512x512 | Field of view 422x422 mm | CT image | Liver

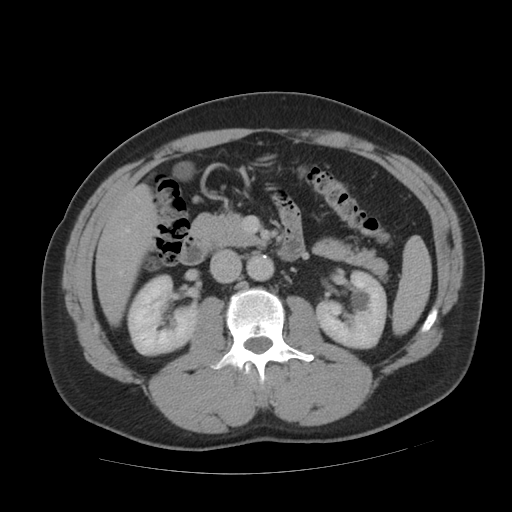
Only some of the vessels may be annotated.
2 hepatic vessel regions are located at <bbox>125, 228, 129, 232</bbox>, <bbox>120, 272, 121, 273</bbox>.